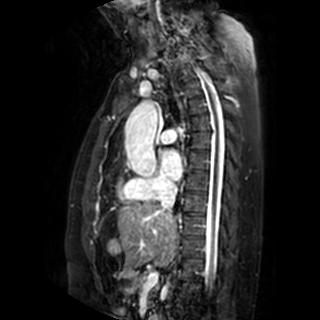 Cardiac; MR image
The left atrium is bounded by (162,150,182,180).